240x240, Head
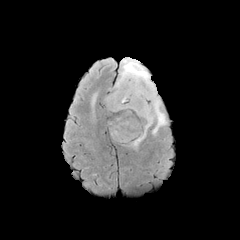
FLAIR MR.
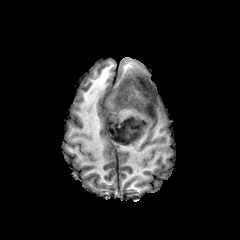
T1-weighted MR image.
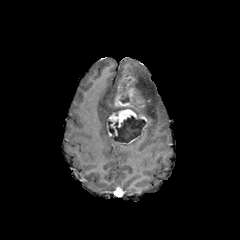
Same slice, post-contrast T1-weighted MR.
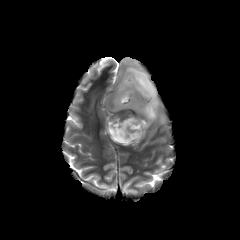
T2-weighted MR image.
Edema = (left=115, top=57, right=166, bottom=145).
Non-enhancing tumor core = (left=107, top=78, right=149, bottom=144).
Enhancing tumor = (left=115, top=94, right=133, bottom=106), (left=108, top=109, right=137, bottom=135), (left=126, top=88, right=135, bottom=101).